CT scan slice

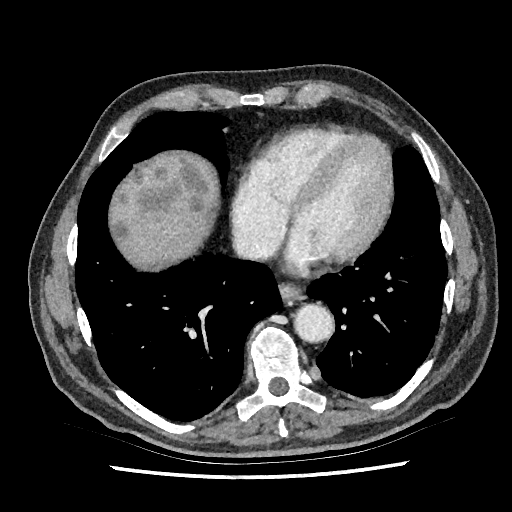
Annotated regions:
• liver: box=[111, 152, 216, 266]
• focal liver lesion: box=[136, 157, 209, 218]; box=[117, 191, 128, 205]; box=[154, 165, 167, 177]; box=[146, 260, 168, 267]; box=[113, 223, 128, 239]; box=[130, 165, 143, 183]